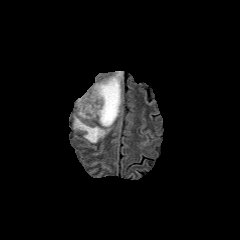
FLAIR MR.
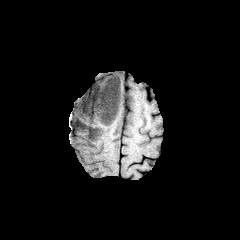
Same slice, T1-weighted MR image.
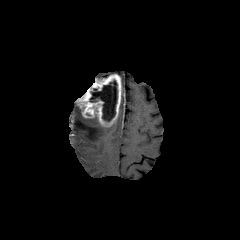
Post-contrast T1-weighted MR.
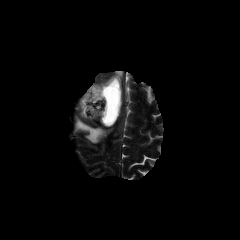
T2-weighted MRI.
edema:
  - 73:110:111:143
non-enhancing_tumor_core:
  - 90:81:117:121
enhancing_tumor:
  - 76:74:121:126